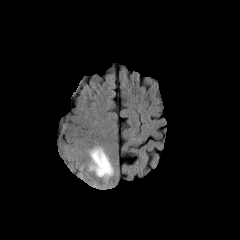
FLAIR magnetic resonance.
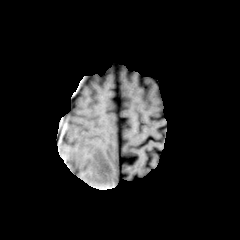
T1-weighted magnetic resonance of the same slice.
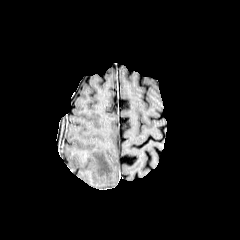
Same slice, post-contrast T1-weighted MR image.
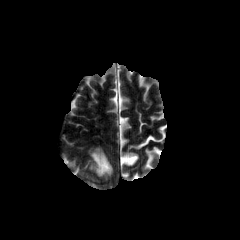
T2-weighted MR.
Brain
- edema: l=90, t=147, r=112, b=177